CT image. 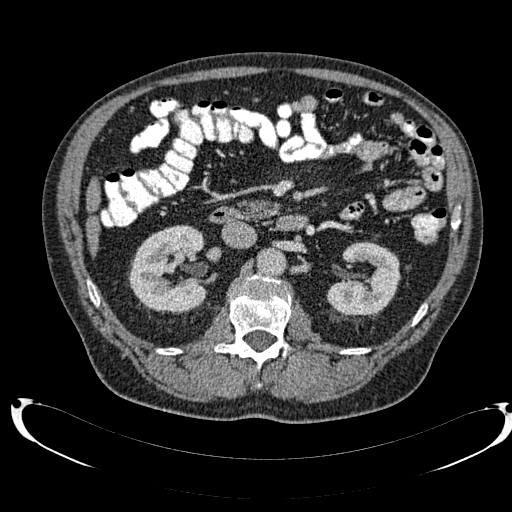

3 kidney regions appear at bbox(327, 242, 400, 315); bbox(206, 247, 221, 261); bbox(129, 225, 216, 313). 2 liver regions are located at bbox(87, 216, 99, 254); bbox(86, 179, 100, 212).